Field of view 360 mm wide, 2.50 mm slice spacing. Liver. CT scan slice.
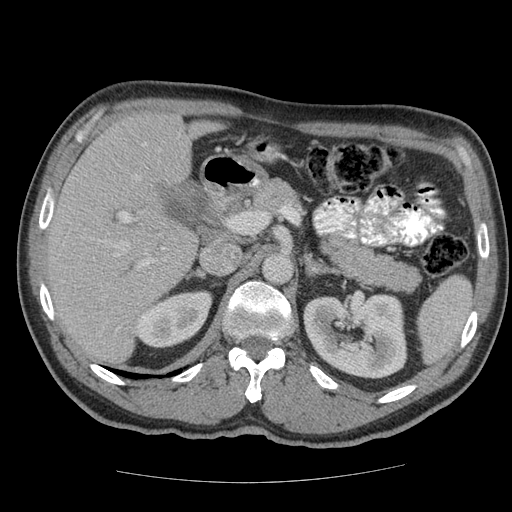
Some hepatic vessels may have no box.
4 hepatic vessel regions appear at (left=118, top=213, right=129, bottom=222), (left=142, top=142, right=145, bottom=145), (left=136, top=254, right=150, bottom=267), (left=161, top=247, right=164, bottom=249).